MR; Image size 35x49; Slice 7/37 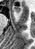 The anterior hippocampus is at x1=12, y1=5, x2=20, y2=12.